Brain
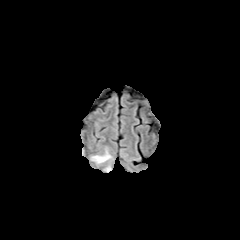
FLAIR magnetic resonance.
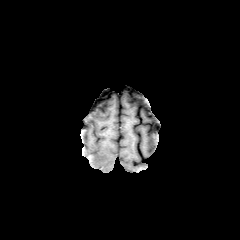
T1-weighted MR.
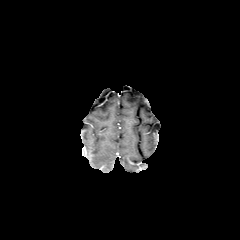
Post-contrast T1-weighted magnetic resonance.
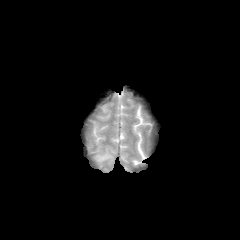
T2-weighted MR of the same slice.
The edema is bounded by (left=92, top=150, right=111, bottom=169).